FLAIR MR.
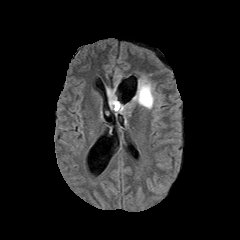
T1-weighted MR.
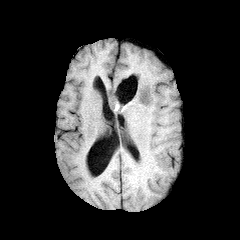
Post-contrast T1-weighted magnetic resonance.
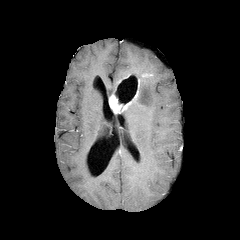
T2-weighted MR image.
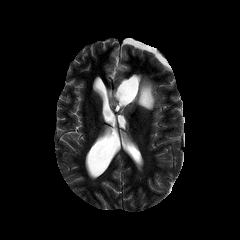
Brain | 240x240
The edema lies within {"x1": 107, "y1": 74, "x2": 163, "y2": 110}. The enhancing tumor appears at {"x1": 109, "y1": 94, "x2": 127, "y2": 112}.